Slice 24/45; CT; Image width 463 mm

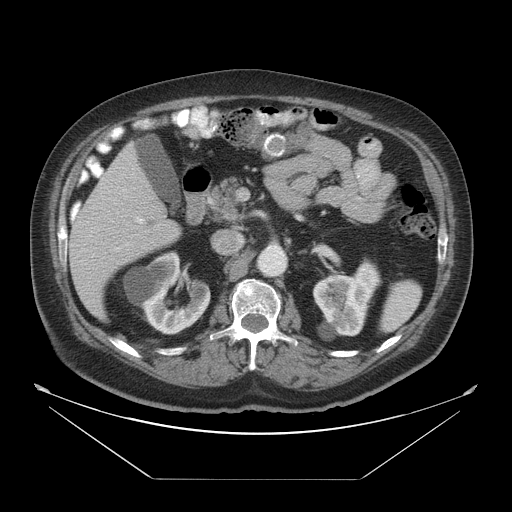

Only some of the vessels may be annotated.
Hepatic vessel — x1=137 y1=218 x2=142 y2=222.